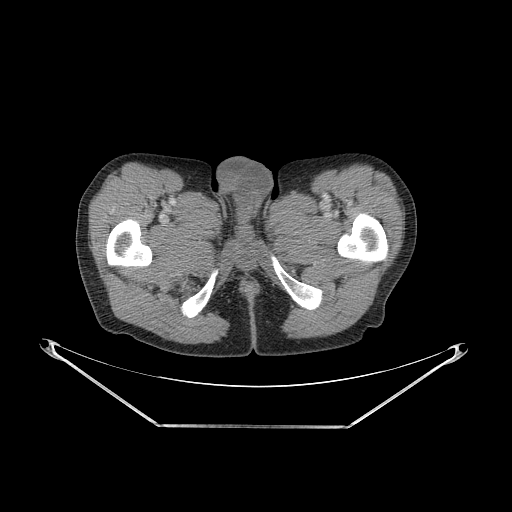 Computed tomography
bone:
  - left=181, top=270, right=217, bottom=317
  - left=272, top=257, right=321, bottom=309
  - left=338, top=213, right=387, bottom=262
  - left=106, top=219, right=151, bottom=266